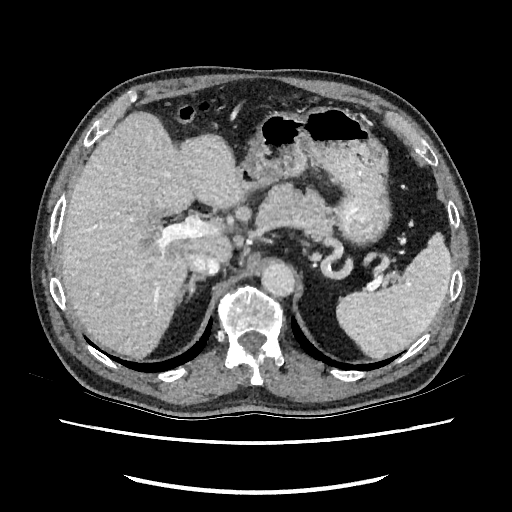

Image size 512x512 | CT slice
liver:
  - [x1=62, y1=114, x2=242, y2=357]
liver_lesion:
  - [x1=166, y1=242, x2=179, y2=257]
  - [x1=138, y1=234, x2=155, y2=246]
  - [x1=153, y1=210, x2=169, y2=223]